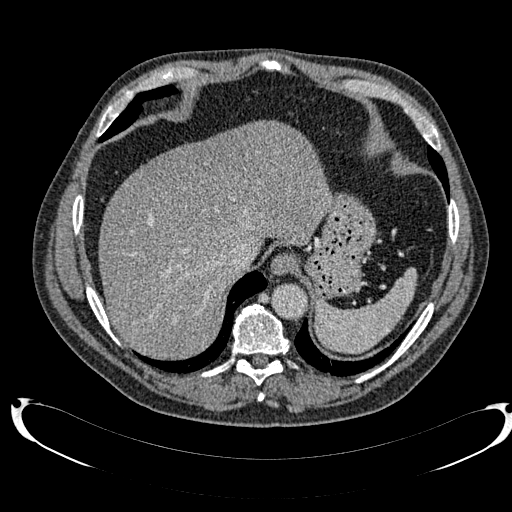

512x512 | CT | Abdomen

Liver at [99,121,332,359].
Hepatic lesion at [141,129,259,219].